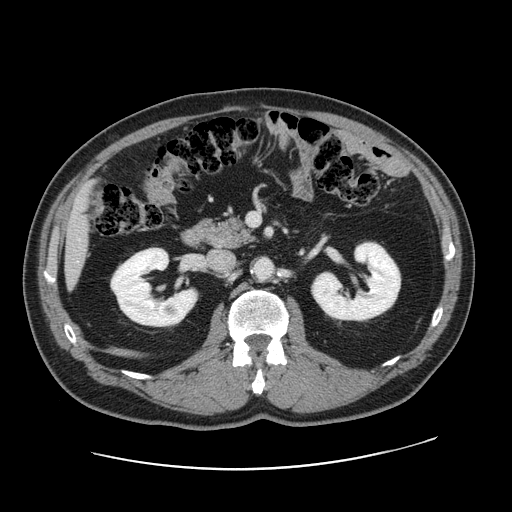
Abdomen, CT slice
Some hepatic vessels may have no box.
The hepatic vessel is located at left=72, top=187, right=86, bottom=216.